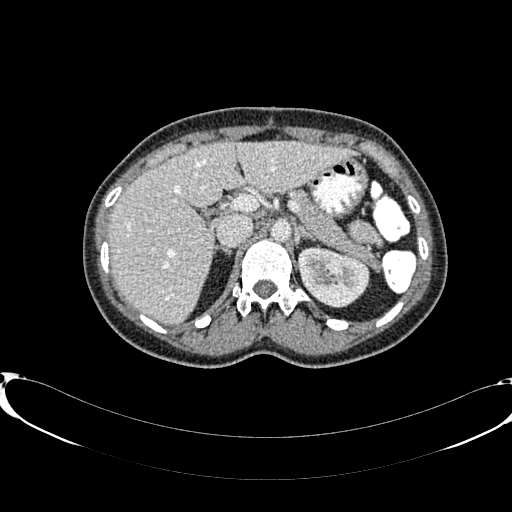

CT slice | Image size 512x512

<segmentation>
  <kidney>x1=299 y1=249 x2=367 y2=308</kidney>
  <liver>x1=107 y1=142 x2=357 y2=323</liver>
</segmentation>